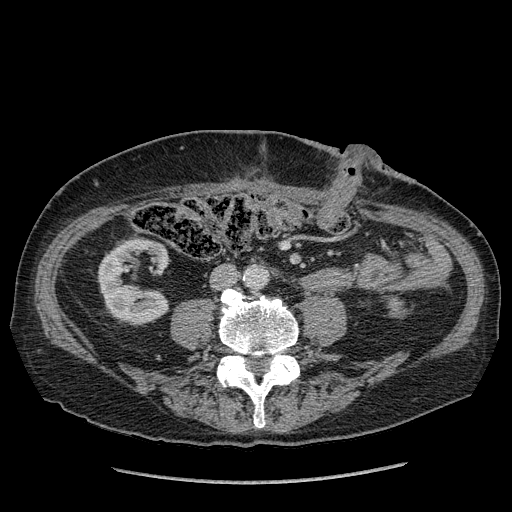

CT scan slice | 512x512

kidney:
  - box=[99, 239, 167, 323]
  - box=[389, 298, 401, 316]